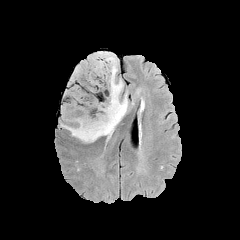
FLAIR MR image.
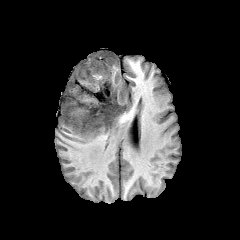
T1-weighted MRI of the same slice.
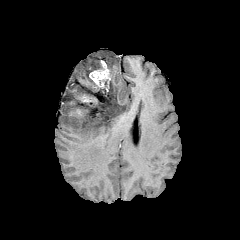
Same slice, post-contrast T1-weighted MR image.
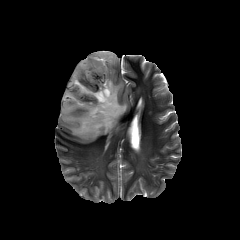
T2-weighted MRI of the same slice.
Enhancing tumor: bounding box 90 60 110 88.
Edema: bounding box 61 51 133 142.
Non-enhancing tumor core: bounding box 83 94 117 126, 97 79 111 91, 94 53 112 69.